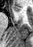

MR
Anterior hippocampus: x1=12 y1=6 x2=20 y2=12.